CT scan slice
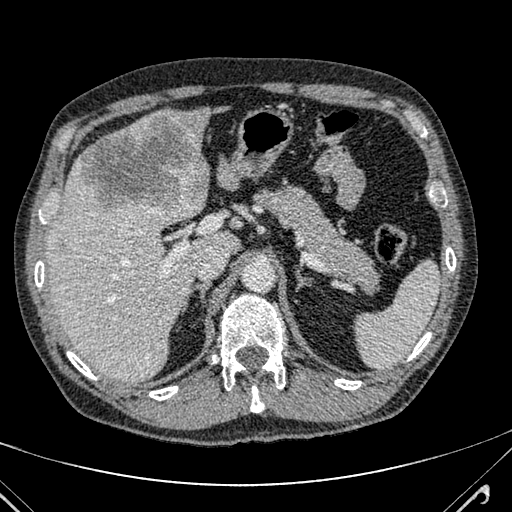
Hepatic lesion: bbox=[57, 240, 66, 251]; bbox=[79, 114, 208, 208].
Liver: bbox=[107, 114, 153, 138]; bbox=[47, 159, 238, 382]; bbox=[218, 162, 238, 188]; bbox=[231, 217, 240, 227]; bbox=[154, 106, 216, 153].